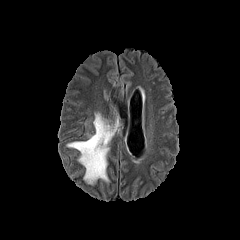
FLAIR MRI.
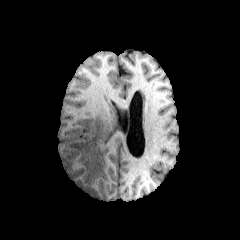
T1-weighted MR image of the same slice.
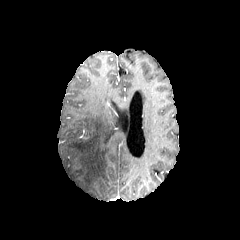
Same slice, post-contrast T1-weighted MR.
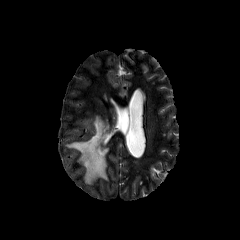
T2-weighted MR of the same slice.
240x240
<segmentation>
  <edema>67 111 121 185</edema>
</segmentation>